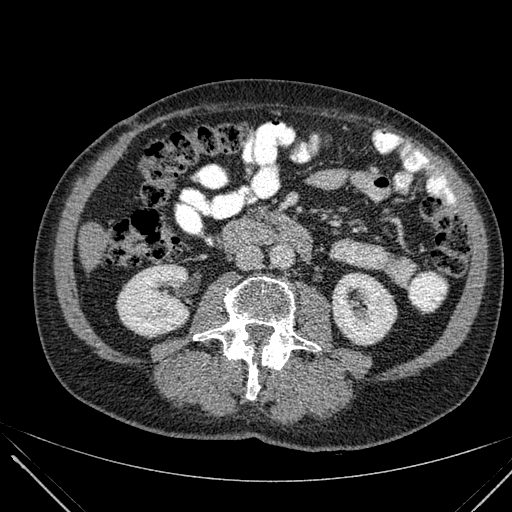
CT scan slice | 512x512 px | Liver
Liver = [x1=79, y1=222, x2=111, y2=268].
Kidney = [x1=333, y1=273, x2=396, y2=344], [x1=118, y1=265, x2=188, y2=336].